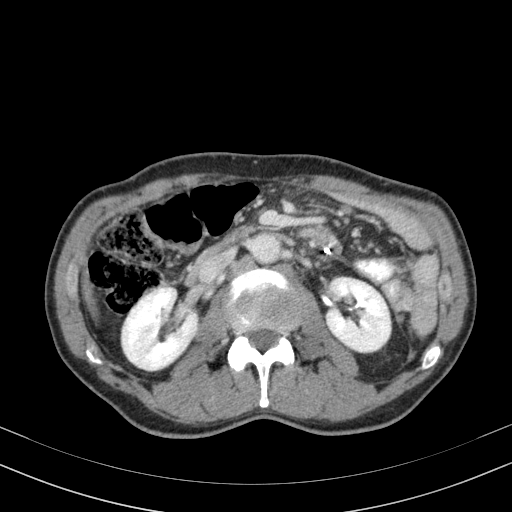
Abdomen; CT image
* liver: x1=82 y1=279 x2=95 y2=315
* kidney: x1=327 y1=278 x2=390 y2=351, x1=122 y1=288 x2=196 y2=369